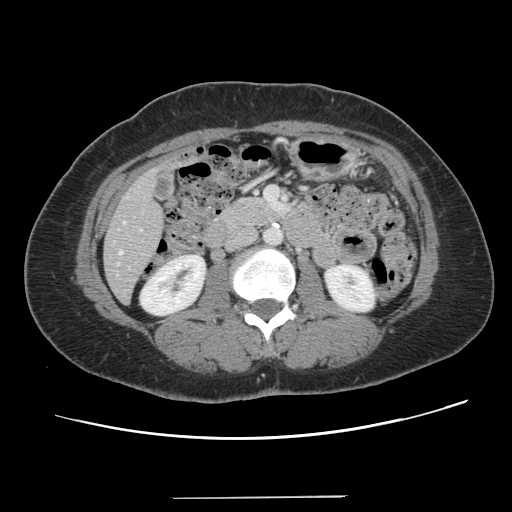
CT image. 512x512. Abdomen. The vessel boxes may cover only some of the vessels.
• hepatic vessel: <box>123,221,125,223</box>, <box>119,251,122,254</box>